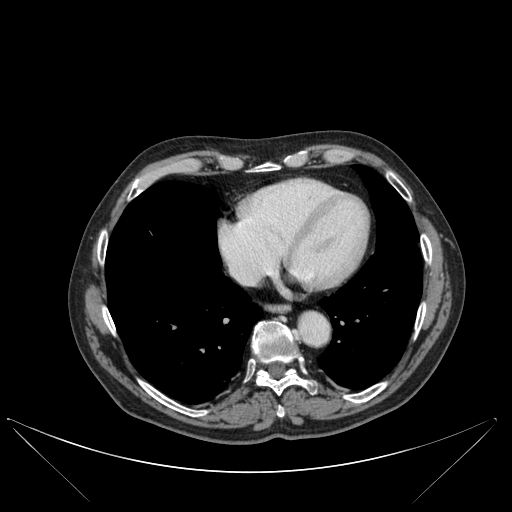
Chest, CT image

lung:
  - {"x1": 105, "y1": 181, "x2": 262, "y2": 403}
  - {"x1": 317, "y1": 165, "x2": 422, "y2": 389}
bone:
  - {"x1": 102, "y1": 307, "x2": 115, "y2": 333}
  - {"x1": 244, "y1": 321, "x2": 297, "y2": 380}
  - {"x1": 254, "y1": 164, "x2": 278, "y2": 171}
  - {"x1": 138, "y1": 380, "x2": 206, "y2": 416}
  - {"x1": 421, "y1": 234, "x2": 431, "y2": 262}
  - {"x1": 97, "y1": 231, "x2": 107, "y2": 263}
  - {"x1": 415, "y1": 303, "x2": 425, "y2": 334}
  - {"x1": 128, "y1": 176, "x2": 150, "y2": 198}
  - {"x1": 297, "y1": 356, "x2": 308, "y2": 373}
  - {"x1": 256, "y1": 369, "x2": 317, "y2": 394}
  - {"x1": 277, "y1": 407, "x2": 283, "y2": 416}
  - {"x1": 344, "y1": 382, "x2": 386, "y2": 402}